Image size 35x47, MR image, Hippocampus, Slice 16/37
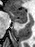 The anterior hippocampus is bounded by <bbox>8, 8, 26, 19</bbox>. The posterior hippocampus is bounded by <bbox>14, 19, 26, 23</bbox>.